Abdomen, Slice 349 of 536, CT slice 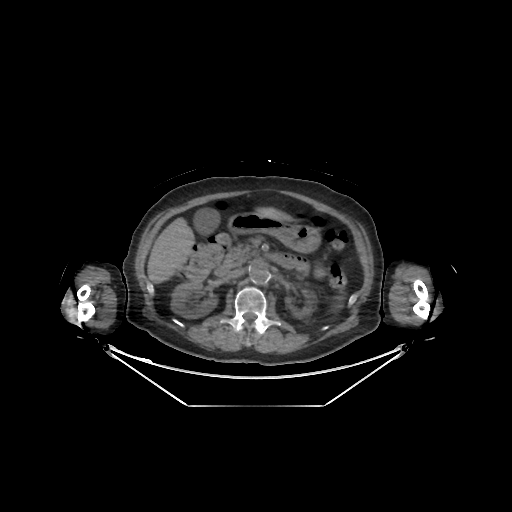 Liver at 148, 219, 193, 282; 258, 208, 288, 219.
Kidney at 171, 281, 217, 318; 286, 288, 316, 318.
Bone at 76, 284, 94, 323; 233, 287, 267, 333; 413, 279, 429, 319.